FLAIR MR image.
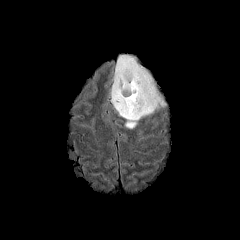
T1-weighted MR.
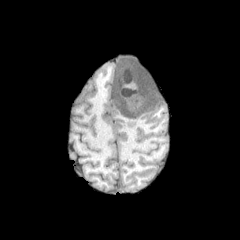
Post-contrast T1-weighted magnetic resonance.
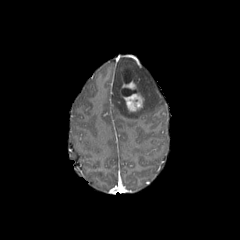
T2-weighted MR.
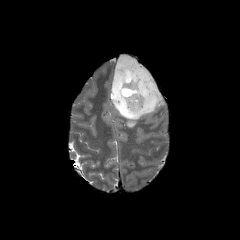
Head
2 non-enhancing tumor core regions are bounded by 118:63:138:83, 122:87:136:96. The enhancing tumor is located at 118:73:145:112. The edema is at 113:57:165:128.